FLAIR magnetic resonance.
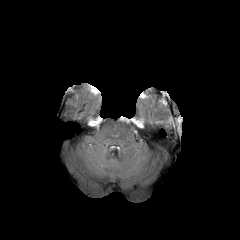
T1-weighted MRI.
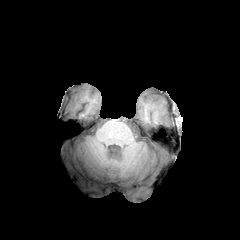
Post-contrast T1-weighted magnetic resonance.
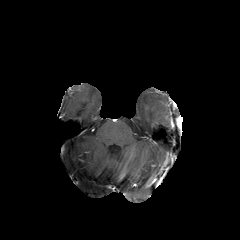
T2-weighted magnetic resonance.
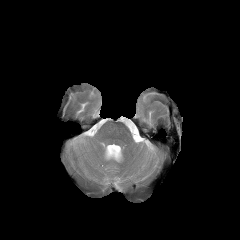
Head
Edema — 101, 144, 121, 160; 124, 120, 135, 132.
Non-enhancing tumor core — 108, 146, 119, 153.